Slice index 536. CT scan slice. 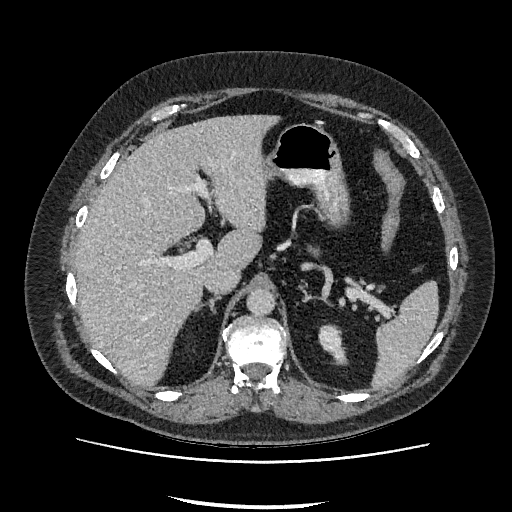 <segmentation>
  <kidney><bbox>319, 327, 342, 357</bbox></kidney>
  <liver><bbox>75, 115, 278, 385</bbox></liver>
</segmentation>